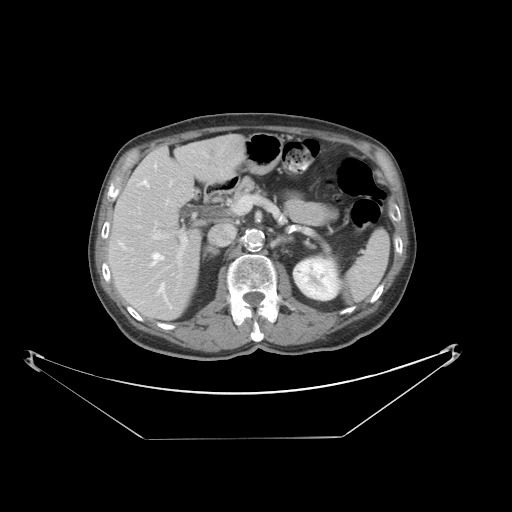

CT scan slice; 512x512 px

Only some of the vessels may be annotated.
Annotated regions:
* hepatic vessel: (151, 253, 163, 265), (169, 180, 172, 185), (217, 238, 224, 244), (158, 283, 171, 308), (120, 243, 123, 247), (232, 208, 241, 214), (153, 229, 167, 239), (166, 199, 169, 203), (154, 162, 156, 168), (137, 226, 139, 227), (137, 180, 149, 187), (177, 231, 186, 265)